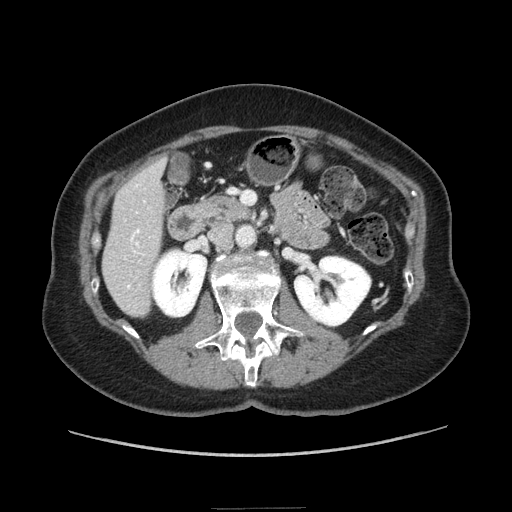
CT scan slice. The pancreas is at 197 196 251 225.